Slice 102 of 155, Field of view 240 mm wide, 1.00 mm slice spacing, Brain
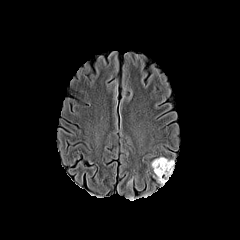
FLAIR MR image.
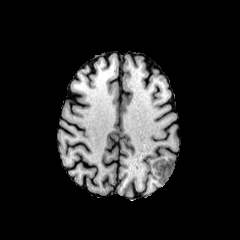
T1-weighted MR image.
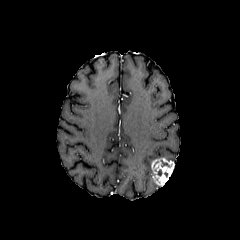
Post-contrast T1-weighted magnetic resonance.
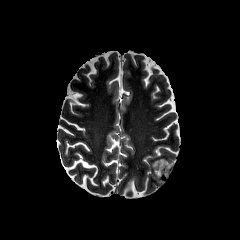
T2-weighted MRI.
<segmentation>
  <edema>left=126, top=177, right=132, bottom=190</edema>
  <enhancing_tumor>left=151, top=157, right=175, bottom=187</enhancing_tumor>
</segmentation>